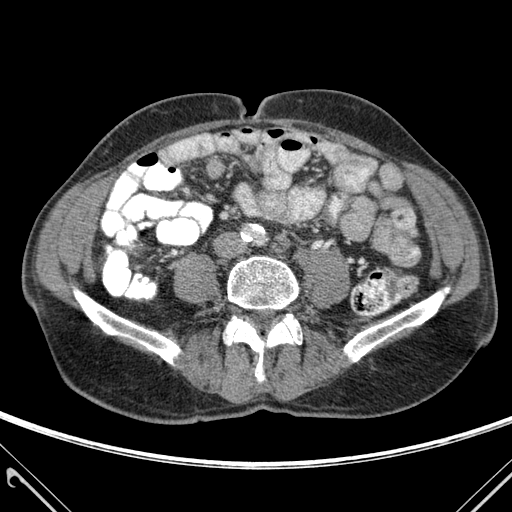
512x512 px; CT scan slice
Segmented structures:
- bone: <box>225,317,264,380</box>, <box>74,290,179,363</box>, <box>228,257,298,308</box>, <box>266,314,301,346</box>, <box>344,288,448,361</box>